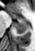
MR image

posterior_hippocampus:
  - (x1=13, y1=20, x2=26, y2=33)
anterior_hippocampus:
  - (x1=10, y1=13, x2=25, y2=19)